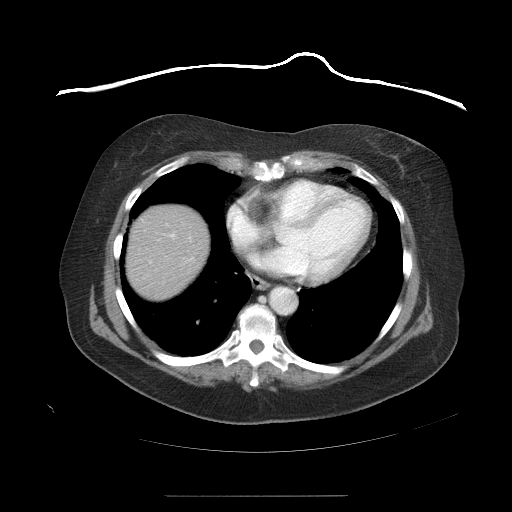 CT | Abdomen
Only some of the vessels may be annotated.
Hepatic vessel: bounding box bbox(169, 234, 174, 237); bbox(190, 258, 192, 259).